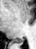

MR; Medial temporal lobe; Image size 36x49
<segmentation>
  <posterior_hippocampus>rect(15, 39, 23, 43)</posterior_hippocampus>
</segmentation>